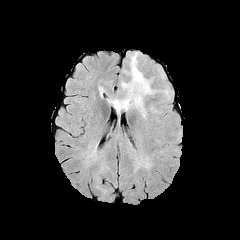
FLAIR MRI.
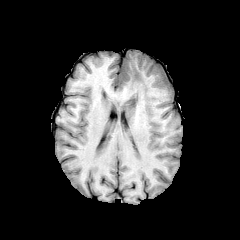
T1-weighted MR image.
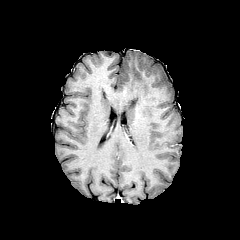
Same slice, post-contrast T1-weighted MR.
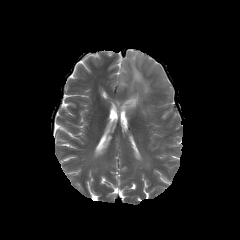
T2-weighted MR.
• edema: (x1=110, y1=51, x2=152, y2=115)